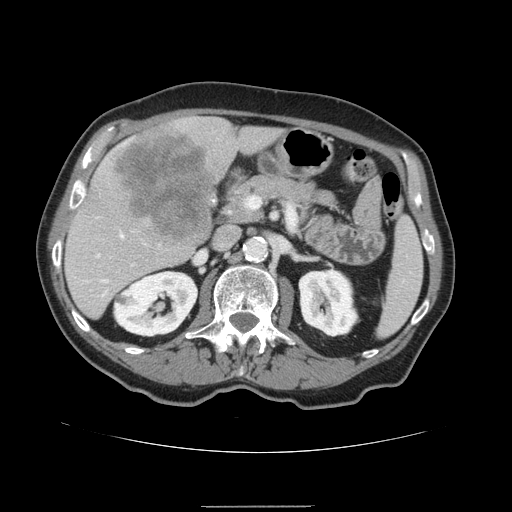

CT scan slice
The spleen appears at box=[379, 219, 422, 336].